Magnetic resonance; Medial temporal lobe 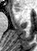 Anterior hippocampus — 15, 6, 19, 11.